CT scan slice. Field of view 360 mm wide, 1.25 mm slice spacing.

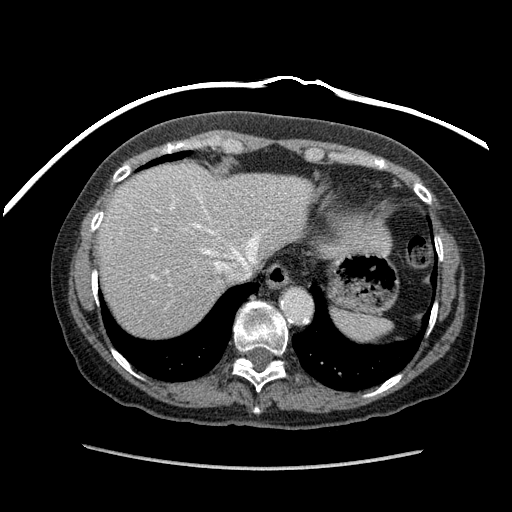
2 liver regions appear at bbox=[97, 163, 314, 338]; bbox=[313, 208, 387, 245].